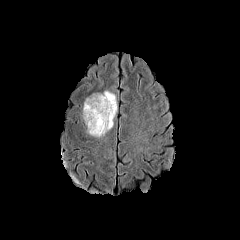
FLAIR MR image.
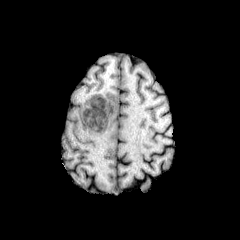
T1-weighted MRI.
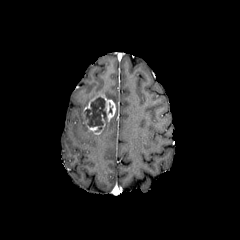
Post-contrast T1-weighted MR image.
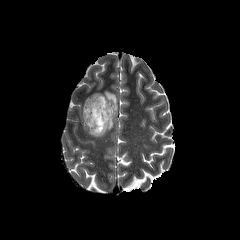
Same slice, T2-weighted MR image.
240x240 px.
Non-enhancing tumor core at [83, 97, 107, 129].
Edema at [92, 91, 116, 116], [97, 118, 113, 137].
Enhancing tumor at [87, 125, 102, 134], [83, 95, 115, 121].